Slice 73 of 155, Brain
FLAIR MRI.
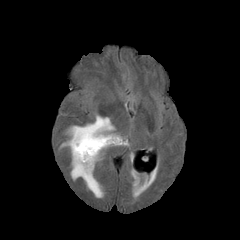
T1-weighted MR image.
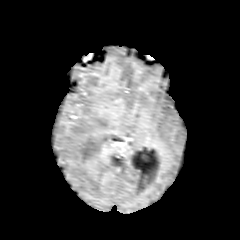
Post-contrast T1-weighted MRI.
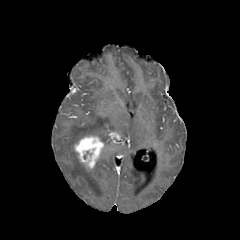
T2-weighted MRI.
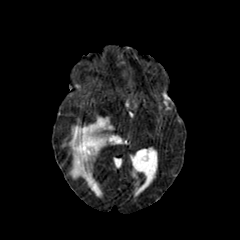
{"enhancing_tumor": ["(x1=71, y1=134, x2=105, y2=172)"], "edema": ["(x1=61, y1=115, x2=122, y2=149)", "(x1=70, y1=151, x2=103, y2=197)"]}